Abdomen | CT scan slice | Slice index 128
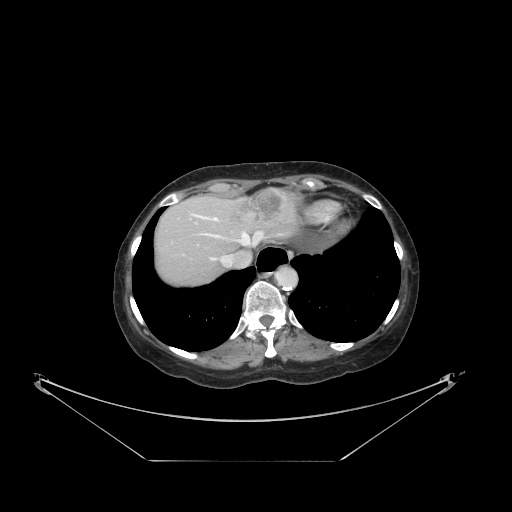

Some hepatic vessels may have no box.
<segmentation>
  <hepatic_vessel>bbox=[204, 231, 262, 246]; bbox=[220, 252, 250, 266]; bbox=[198, 234, 201, 234]; bbox=[210, 258, 216, 259]; bbox=[190, 214, 219, 221]</hepatic_vessel>
  <liver_tumor>bbox=[231, 191, 284, 223]</liver_tumor>
</segmentation>